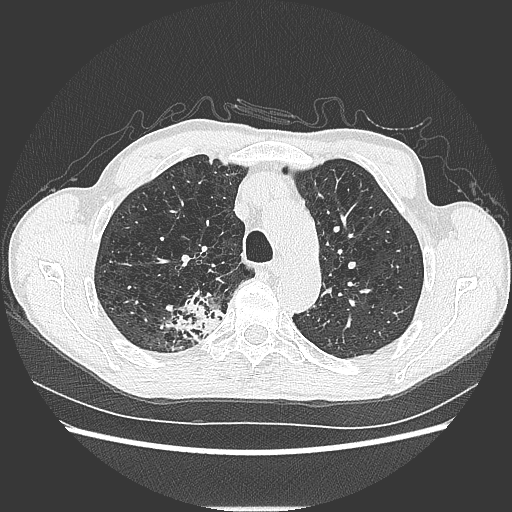
CT image, Image size 512x512, Lung

Lung tumor = [160,290,230,342].